FLAIR MR image.
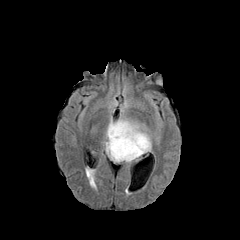
T1-weighted MRI.
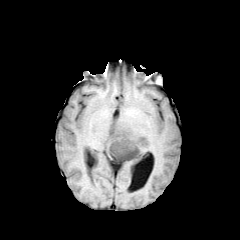
Post-contrast T1-weighted MR.
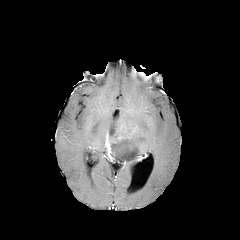
T2-weighted MR.
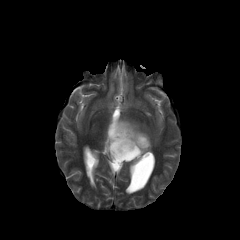
Head
edema:
  - rect(104, 85, 152, 152)
enhancing_tumor:
  - rect(105, 134, 139, 153)
  - rect(139, 143, 146, 153)
non-enhancing_tumor_core:
  - rect(110, 136, 145, 162)